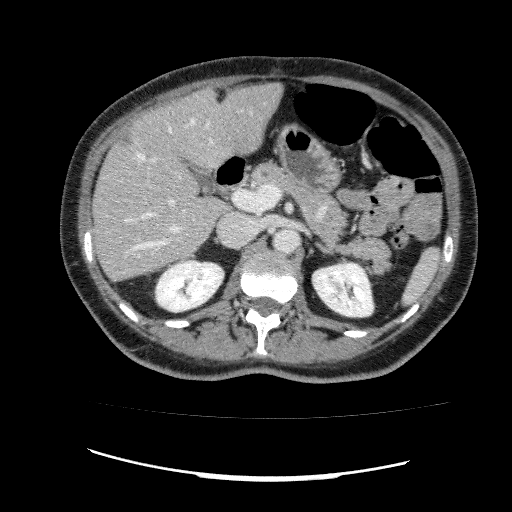

512x512 px; Computed tomography; Liver
The liver lies within bbox=[92, 83, 283, 280]. The hepatic lesion is located at bbox=[119, 134, 132, 145]. 2 kidney regions are located at bbox=[156, 261, 222, 311]; bbox=[313, 263, 373, 316].